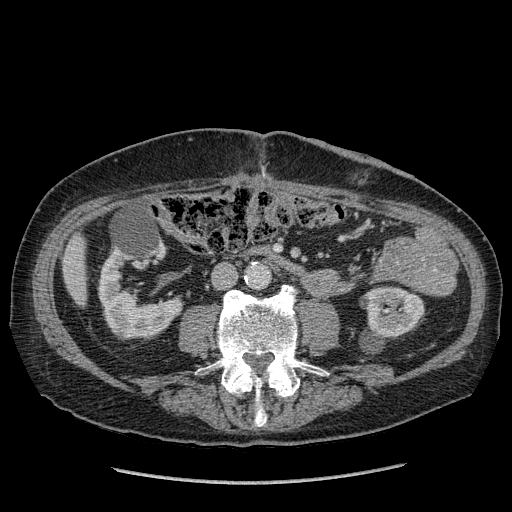
Abdomen. CT slice.

The liver is at region(63, 232, 86, 307). 3 kidney regions are located at region(156, 245, 165, 258); region(99, 248, 181, 336); region(364, 287, 424, 337).